Magnetic resonance. Slice index 6. 38x53 px. 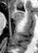

The anterior hippocampus is at 14 11 24 23.